Field of view 330 mm wide, 5.00 mm slice spacing; CT scan slice 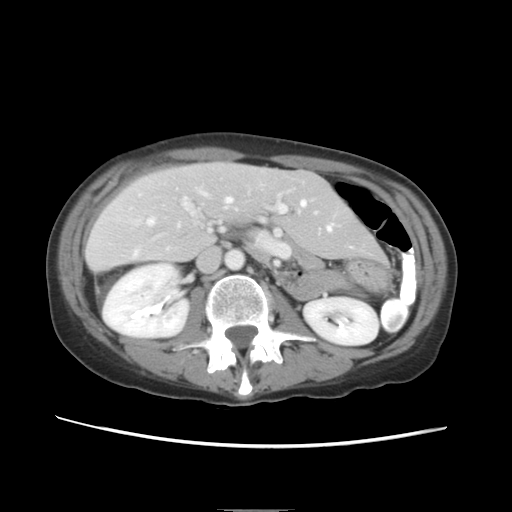 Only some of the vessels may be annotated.
11 hepatic vessel regions appear at 226,197,232,202; 181,195,196,216; 199,190,206,194; 327,225,331,230; 147,217,154,224; 259,235,289,256; 133,249,138,256; 177,223,179,225; 300,200,306,205; 279,204,286,213; 152,234,161,239.